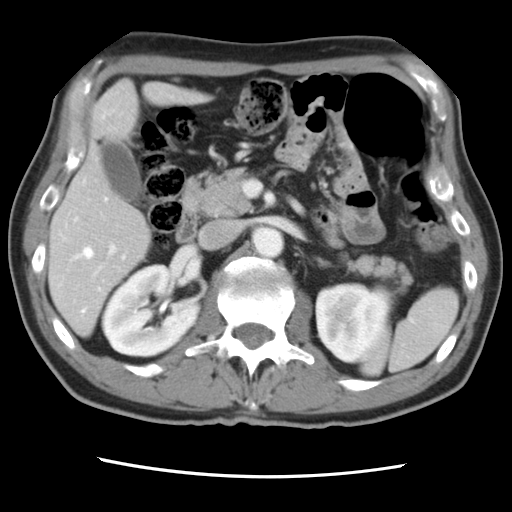 Computed tomography | Abdomen | 512x512 px
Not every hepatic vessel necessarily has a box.
Hepatic vessel: bounding box [x1=82, y1=309, x2=84, y2=311], [x1=105, y1=198, x2=106, y2=200], [x1=109, y1=245, x2=115, y2=253], [x1=75, y1=217, x2=77, y2=220], [x1=76, y1=247, x2=92, y2=257], [x1=123, y1=255, x2=124, y2=258], [x1=98, y1=287, x2=100, y2=289].